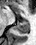
MR image

posterior hippocampus: bbox=[13, 21, 28, 33]